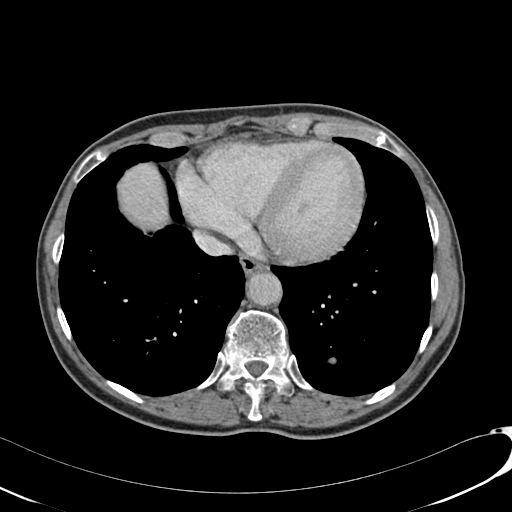 CT image. Abdomen. Annotated regions:
• liver: 119:165:167:226